Slice index 77 | Brain | Field of view 240x240 mm
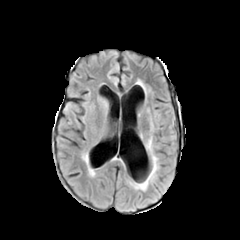
FLAIR MR image.
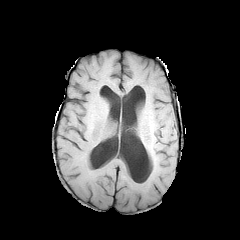
Same slice, T1-weighted magnetic resonance.
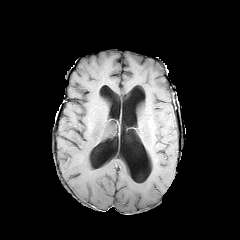
Post-contrast T1-weighted magnetic resonance.
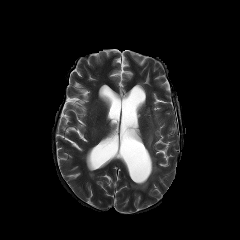
Same slice, T2-weighted MR.
edema:
  - box(131, 137, 158, 190)